CT. Image size 512x512. Slice 17 of 49. Abdomen.
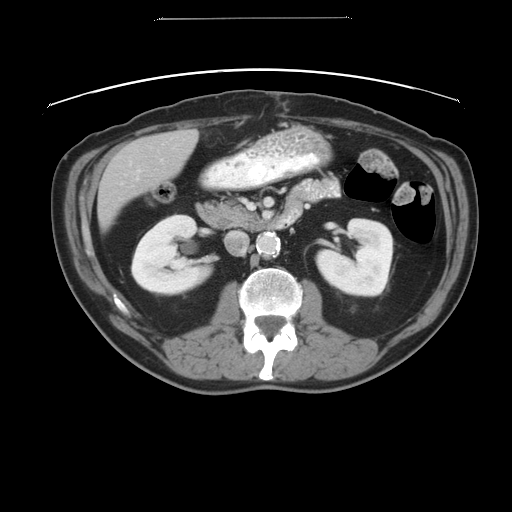 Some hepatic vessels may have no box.
{
  "hepatic_vessel": [
    "(left=137, top=168, right=140, bottom=179)"
  ]
}